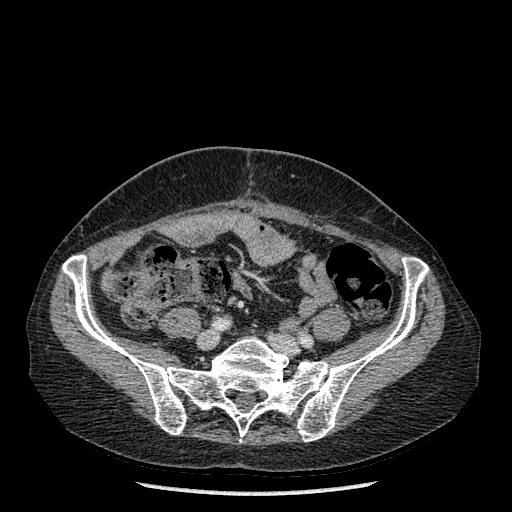

CT
Bone — rect(62, 254, 428, 442).